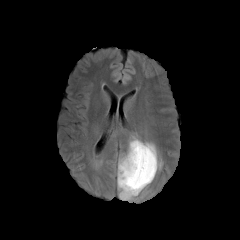
FLAIR MRI.
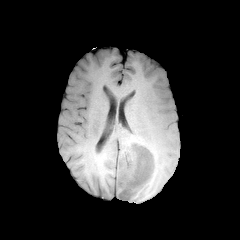
Same slice, T1-weighted MR.
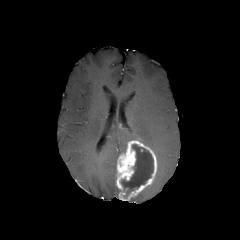
Post-contrast T1-weighted magnetic resonance.
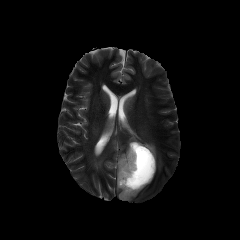
T2-weighted MRI.
Head
Non-enhancing tumor core at x1=121 y1=144 x2=153 y2=188.
Edema at x1=127 y1=132 x2=162 y2=170.
Enhancing tumor at x1=116 y1=140 x2=156 y2=200.